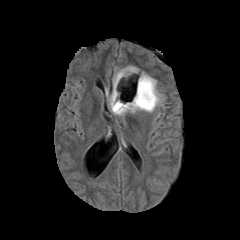
FLAIR MR image.
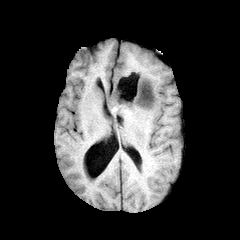
Same slice, T1-weighted MRI.
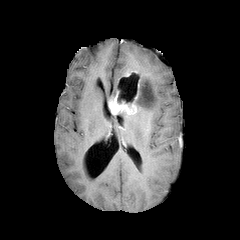
Post-contrast T1-weighted MRI of the same slice.
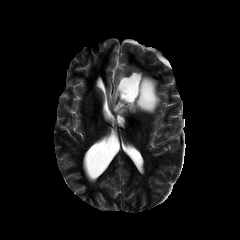
Same slice, T2-weighted MRI.
Image size 240x240. Brain.
Enhancing tumor = (108, 92, 137, 114).
Edema = (105, 66, 163, 113).
Non-enhancing tumor core = (144, 88, 152, 105), (120, 96, 135, 104), (134, 75, 142, 107).